CT image; Slice 100/161; Liver; Field of view 440 mm wide, 1.50 mm slice spacing 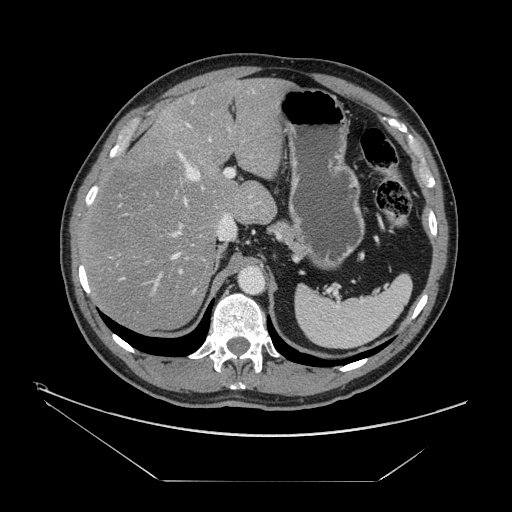 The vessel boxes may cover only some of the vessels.
<segmentation>
  <hepatic_vessel>region(173, 254, 178, 257); region(159, 275, 160, 277); region(187, 124, 189, 126); region(186, 163, 199, 179); region(178, 152, 183, 160); region(175, 232, 180, 234); region(184, 200, 186, 203)</hepatic_vessel>
</segmentation>